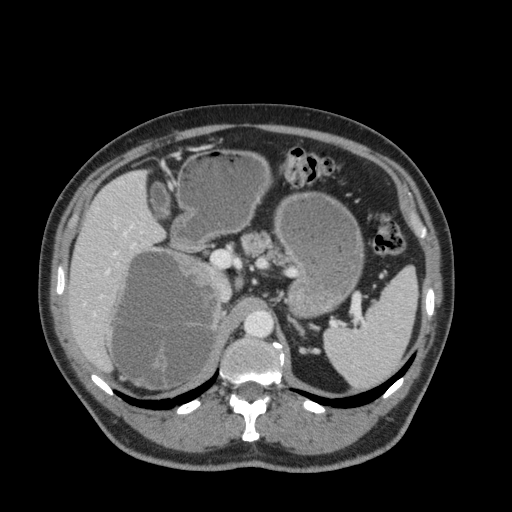 Image size 512x512 | CT image
2 liver regions are bounded by bbox=[70, 172, 164, 370]; bbox=[235, 277, 242, 287].